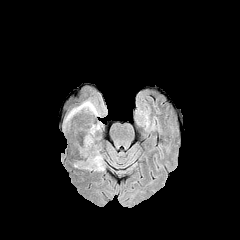
FLAIR MR.
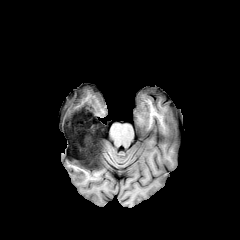
T1-weighted magnetic resonance of the same slice.
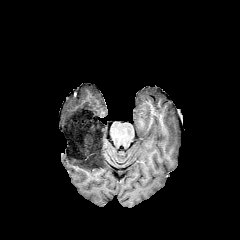
Post-contrast T1-weighted MR of the same slice.
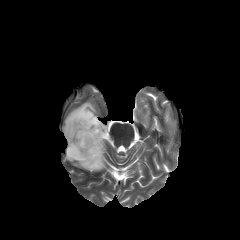
T2-weighted MR.
Brain
<segmentation>
  <non-enhancing_tumor_core>left=65, top=106, right=103, bottom=169</non-enhancing_tumor_core>
  <edema>left=90, top=154, right=105, bottom=171; left=70, top=130, right=81, bottom=143; left=64, top=99, right=98, bottom=131</edema>
</segmentation>